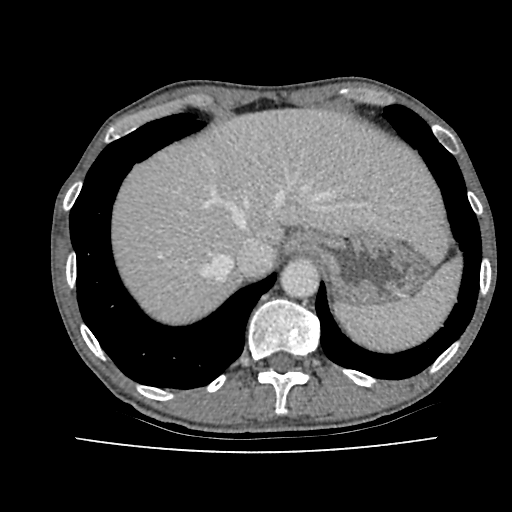

Image size 512x512 | CT slice

<segmentation>
  <liver>x1=111, y1=109, x2=450, y2=323</liver>
</segmentation>